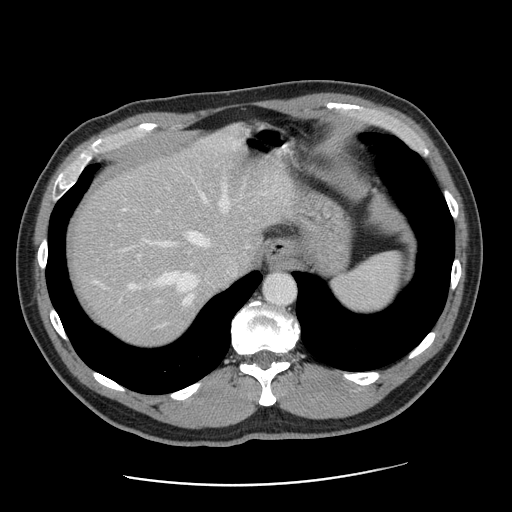 CT, 512x512, Abdomen
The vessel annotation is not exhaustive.
Findings:
• hepatic vessel: bbox(129, 284, 139, 289); bbox(154, 272, 196, 305); bbox(188, 231, 249, 283); bbox(201, 191, 205, 198); bbox(96, 281, 101, 284); bbox(220, 185, 228, 207); bbox(125, 208, 126, 209)
• liver tumor: bbox(140, 271, 150, 280)